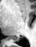 MRI slice, Hippocampus

Annotated regions:
• posterior hippocampus: [x1=12, y1=37, x2=18, y2=40]